Slice 10 of 20, Pelvis
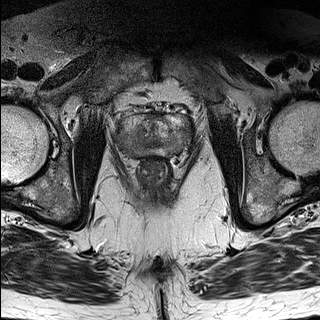
T2-weighted MR image.
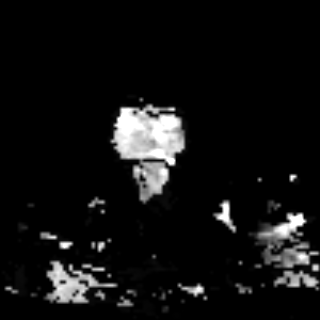
ADC magnetic resonance.
prostate:
  - rect(117, 115, 191, 158)